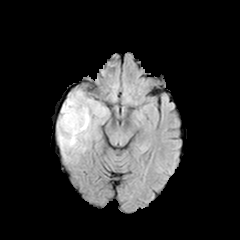
FLAIR MR.
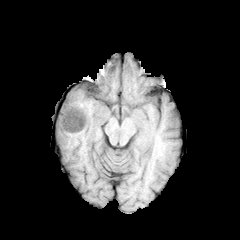
T1-weighted MR.
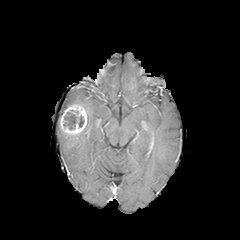
Post-contrast T1-weighted MR.
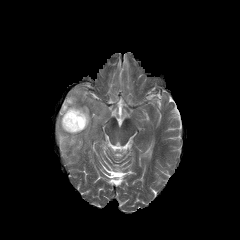
T2-weighted MRI.
Brain
edema:
  - <bbox>57, 90, 108, 160</bbox>
enhancing_tumor:
  - <bbox>59, 104, 86, 134</bbox>
non-enhancing_tumor_core:
  - <bbox>79, 116, 84, 127</bbox>
  - <bbox>63, 112, 76, 129</bbox>